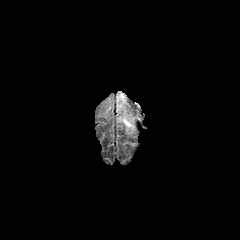
FLAIR MR image.
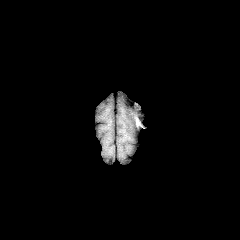
Same slice, T1-weighted MR.
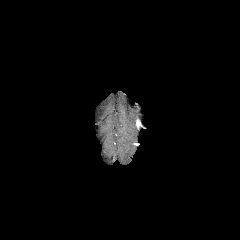
Same slice, post-contrast T1-weighted MR.
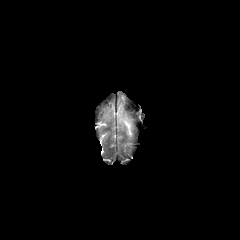
T2-weighted MR image.
Brain
Edema: bbox=[119, 115, 134, 129].